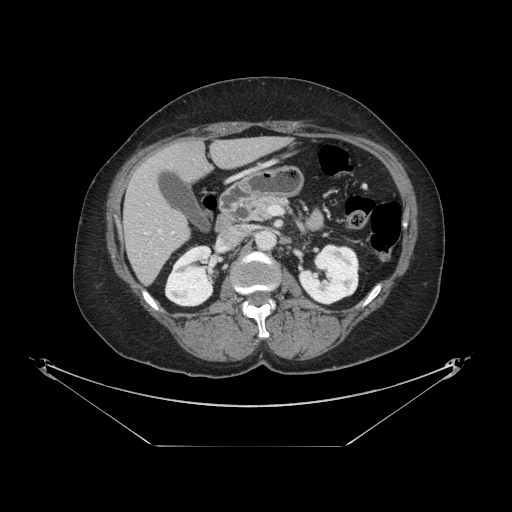
CT image
The pancreas is bounded by [x1=249, y1=196, x2=291, y2=221].